Slice 7 of 33, MRI slice, Image width 34 mm, Medial temporal lobe
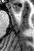

Annotated regions:
* anterior hippocampus: 11 5 19 12